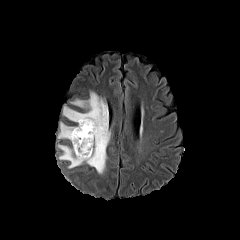
FLAIR magnetic resonance.
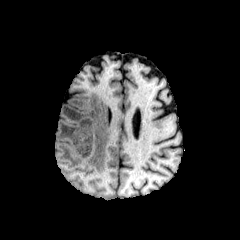
T1-weighted magnetic resonance of the same slice.
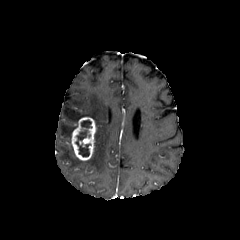
Same slice, post-contrast T1-weighted magnetic resonance.
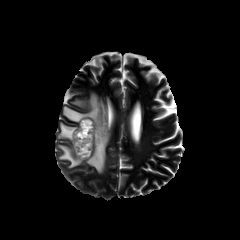
T2-weighted MR image.
Brain.
The enhancing tumor appears at 69,117,97,161. 3 edema regions are located at 58,122,75,139; 58,144,83,168; 63,92,110,174. 2 non-enhancing tumor core regions appear at 76,129,91,157; 80,120,92,128.